Brain
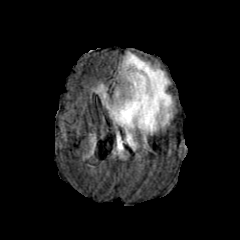
FLAIR magnetic resonance.
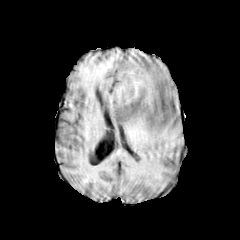
Same slice, T1-weighted MRI.
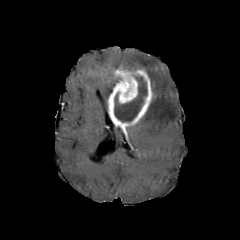
Post-contrast T1-weighted magnetic resonance.
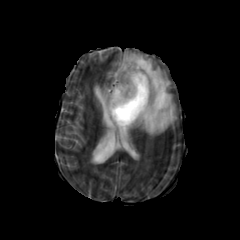
T2-weighted MR of the same slice.
The enhancing tumor is at rect(107, 65, 152, 127). 3 edema regions are bounded by rect(116, 132, 124, 149); rect(97, 85, 108, 108); rect(120, 52, 173, 143). The non-enhancing tumor core lies within rect(114, 76, 147, 122).